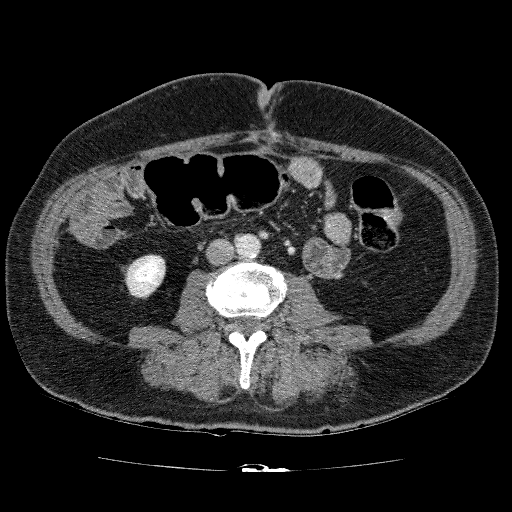

Computed tomography; Abdomen

Annotated regions:
- kidney: l=126, t=255, r=165, b=297